Field of view 200 mm wide, 3.60 mm slice spacing, Slice 6 of 20
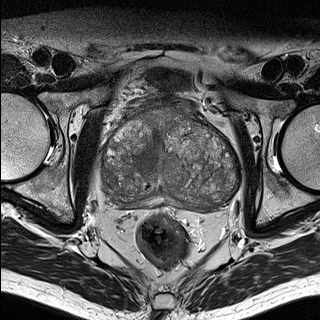
T2-weighted MRI.
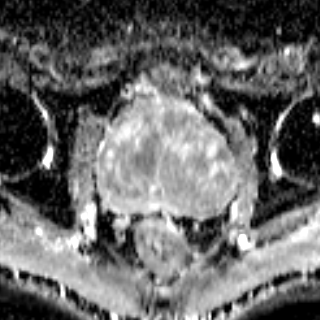
ADC MRI of the same slice.
{"prostate_peripheral_zone": ["box=[110, 197, 209, 210]"], "prostate_transition_zone": ["box=[103, 107, 237, 209]"]}